Head; Field of view 240 mm wide, 1.00 mm slice spacing
FLAIR MRI.
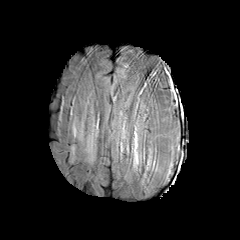
T1-weighted MR.
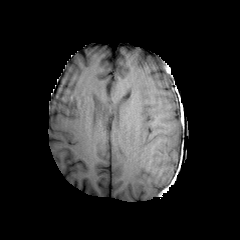
Post-contrast T1-weighted MR.
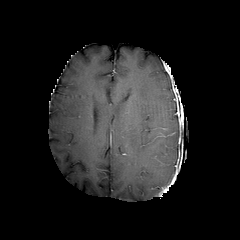
T2-weighted MR.
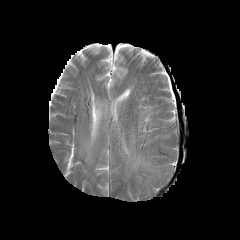
The edema appears at (x1=132, y1=141, x2=138, y2=163).